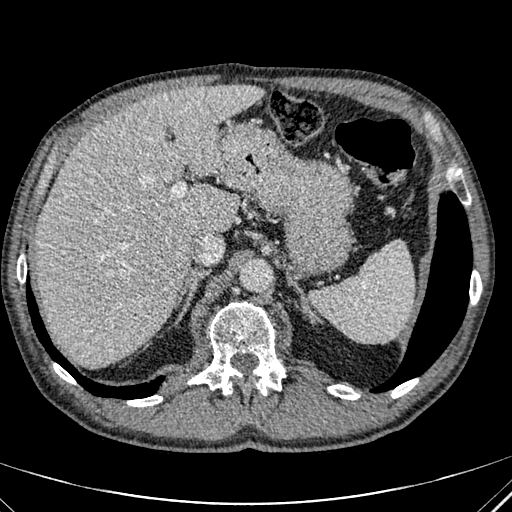 CT scan slice
Liver at 36, 85, 264, 366.